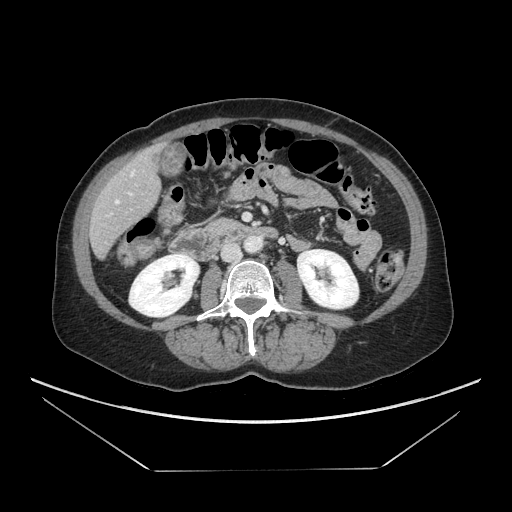 Abdomen; CT image
Segmented structures:
* pancreas: left=208, top=218, right=240, bottom=234